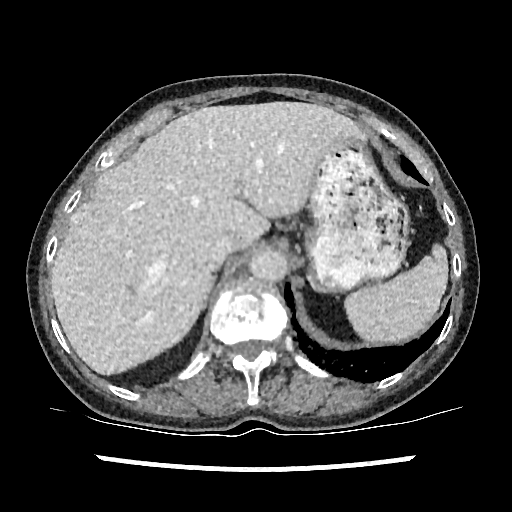 CT image
Segmented structures:
• liver: x1=53 y1=103 x2=365 y2=372